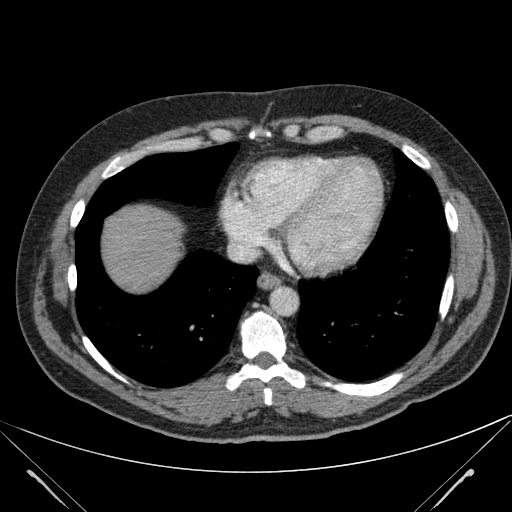

Image size 512x512, CT scan slice, Abdomen
Segmented structures:
* liver: 102 205 181 291